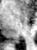 Medial temporal lobe. MR image. Image size 37x50.

{"posterior_hippocampus": ["[13, 40, 19, 43]"]}